Slice index 68; 240x240 px
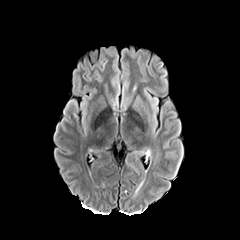
FLAIR MR image.
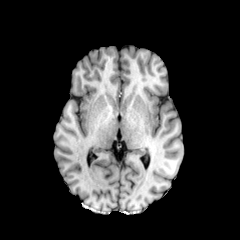
Same slice, T1-weighted MRI.
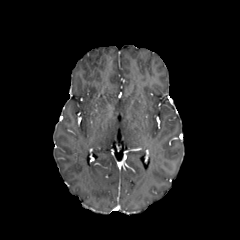
Post-contrast T1-weighted MR image of the same slice.
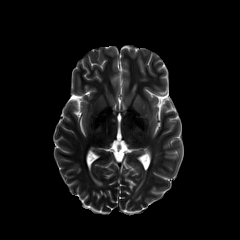
T2-weighted MRI.
Segmented structures:
• edema: x1=151 y1=97 x2=158 y2=134, x1=120 y1=85 x2=130 y2=114